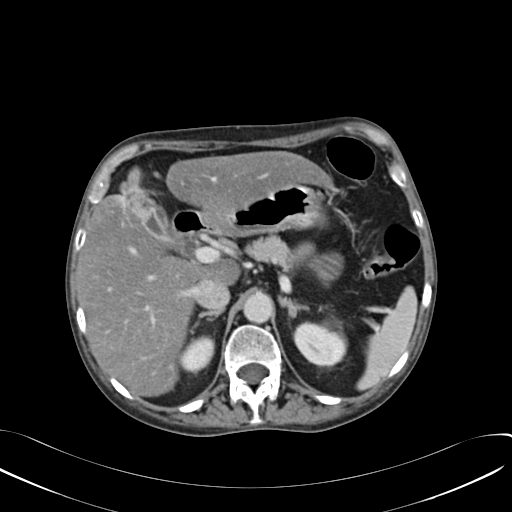
CT image
Liver = left=78, top=168, right=239, bottom=396; left=167, top=150, right=332, bottom=209.
Hepatic lesion = left=119, top=186, right=143, bottom=212.
Kidney = left=184, top=343, right=208, bottom=368; left=296, top=325, right=343, bottom=363.